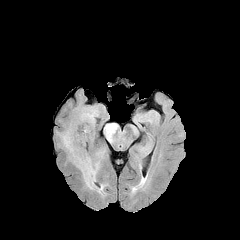
FLAIR magnetic resonance.
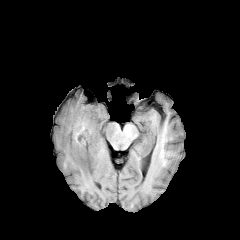
T1-weighted magnetic resonance.
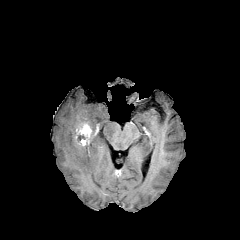
Post-contrast T1-weighted MR.
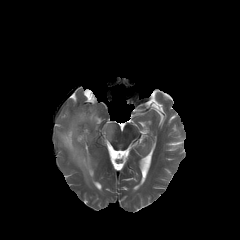
T2-weighted MR image.
Head.
<segmentation>
  <edema>(60, 126, 105, 194), (103, 123, 115, 142), (78, 105, 106, 126)</edema>
  <enhancing_tumor>(76, 124, 91, 145)</enhancing_tumor>
</segmentation>